CT image | Liver | Slice 34 of 108 | Field of view 425 mm wide, 2.50 mm slice spacing 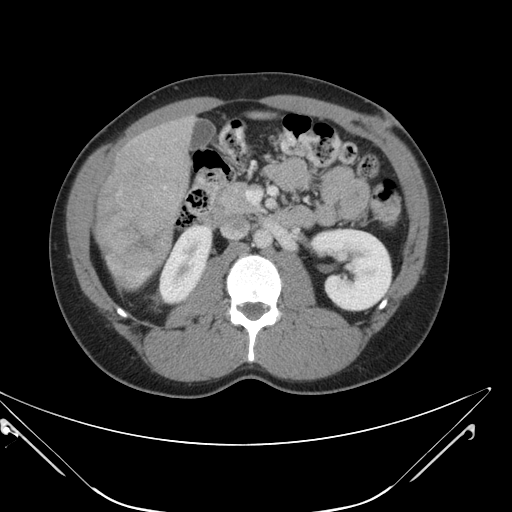
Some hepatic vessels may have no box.
Hepatic vessel: bounding box l=164, t=186, r=166, b=188; l=150, t=158, r=151, b=159.
Liver tumor: bounding box l=96, t=211, r=172, b=269.